Abdomen; Computed tomography
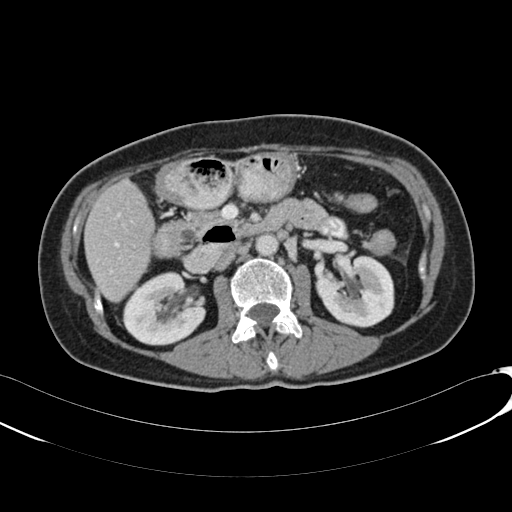

2 liver regions are located at box=[84, 181, 152, 300]; box=[224, 159, 244, 165]. 2 kidney regions appear at box=[124, 273, 204, 344]; box=[317, 257, 392, 325].